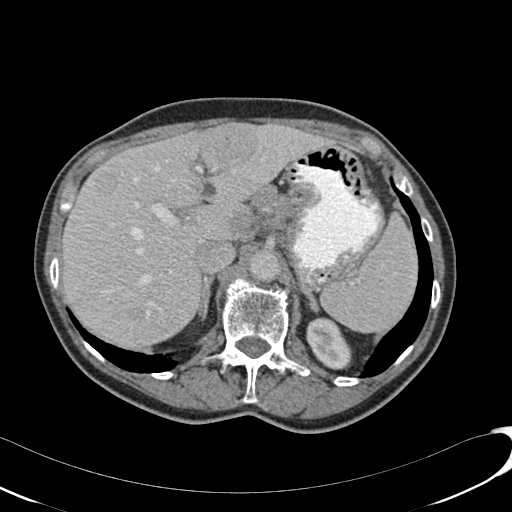

Computed tomography; Liver
kidney:
  - x1=307, y1=319, x2=349, y2=369
liver:
  - x1=61, y1=124, x2=338, y2=346
focal_liver_lesion:
  - x1=208, y1=124, x2=257, y2=167
  - x1=212, y1=169, x2=220, y2=175
  - x1=194, y1=184, x2=201, y2=192
  - x1=96, y1=169, x2=114, y2=193
  - x1=132, y1=309, x2=141, y2=318